FLAIR MR image.
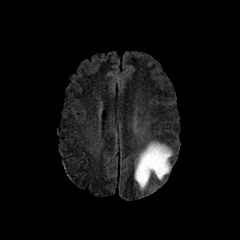
T1-weighted MR image.
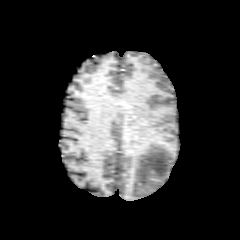
Post-contrast T1-weighted magnetic resonance.
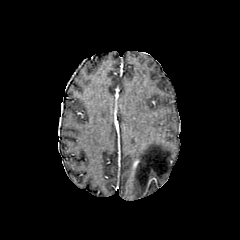
T2-weighted MR image.
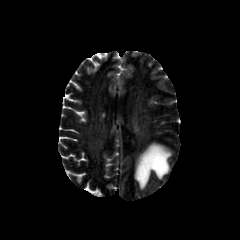
Head
edema:
  - [134,141,172,190]